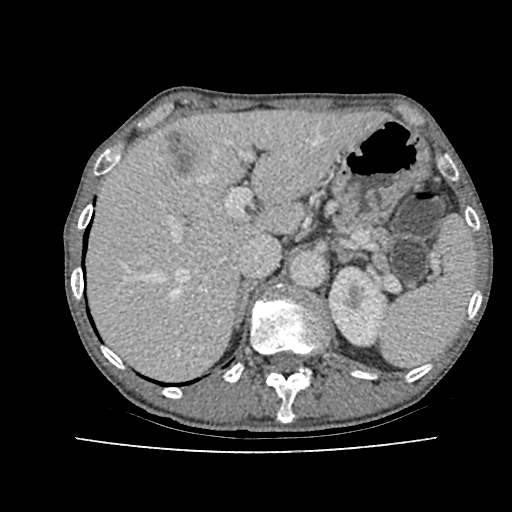

Abdomen | CT slice
Findings:
- kidney: bbox=[329, 270, 385, 344]
- hepatic lesion: bbox=[163, 128, 195, 176]
- liver: bbox=[89, 111, 378, 379]